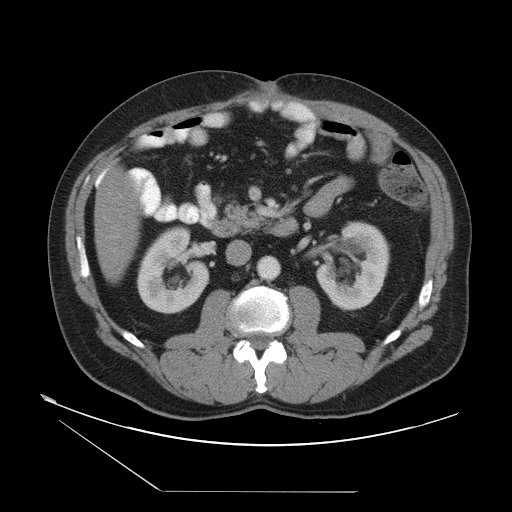

Abdomen, CT slice
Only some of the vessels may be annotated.
2 hepatic vessel regions are located at bbox(127, 175, 130, 179); bbox(132, 207, 134, 208).